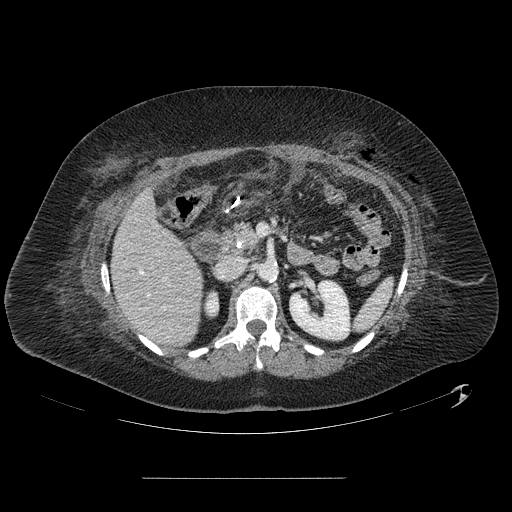 CT image

pancreas: left=226, top=222, right=259, bottom=251 | pancreatic tumor: left=239, top=230, right=257, bottom=242